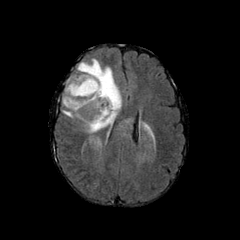
FLAIR MR.
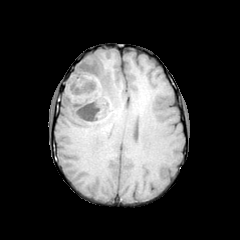
T1-weighted MRI of the same slice.
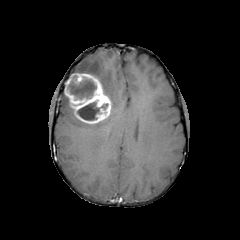
Same slice, post-contrast T1-weighted MRI.
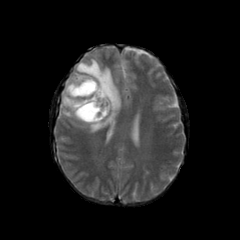
T2-weighted MR image.
Head
Findings:
• enhancing tumor: box=[64, 73, 111, 123]
• non-enhancing tumor core: box=[69, 78, 96, 98]; box=[77, 102, 100, 120]
• edema: box=[62, 96, 75, 118]; box=[77, 58, 121, 133]